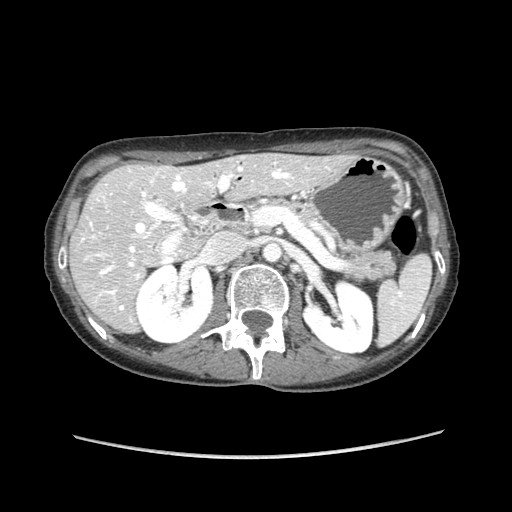 CT.

pancreas: (231,197,317,232), (342,252,393,278)